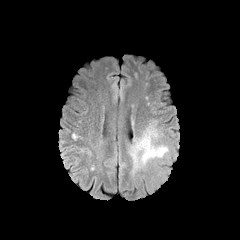
FLAIR MR.
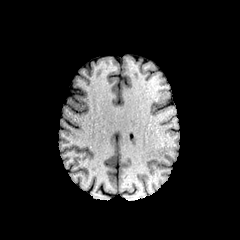
T1-weighted MR of the same slice.
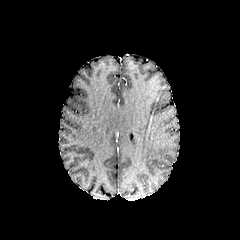
Same slice, post-contrast T1-weighted MR image.
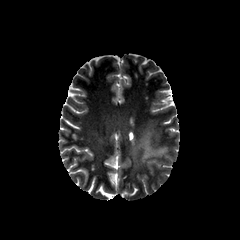
T2-weighted MRI of the same slice.
Image size 240x240; Brain
Findings:
* edema: [131, 120, 167, 171]